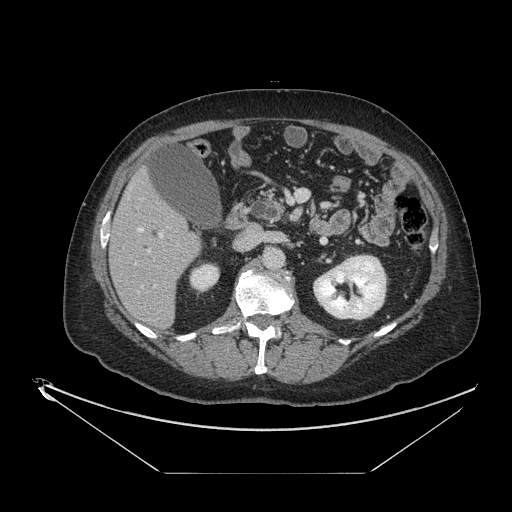

Image size 512x512. CT.
Pancreas at x1=266, y1=199, x2=283, y2=220.